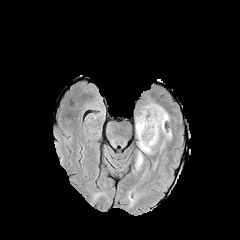
FLAIR MRI.
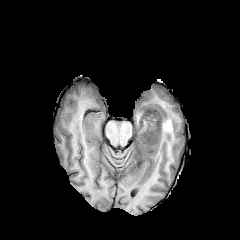
T1-weighted magnetic resonance.
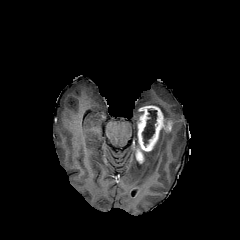
Post-contrast T1-weighted MR of the same slice.
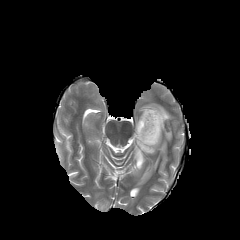
T2-weighted MRI of the same slice.
240x240; Brain
Non-enhancing tumor core at x1=163 y1=118 x2=173 y2=127, x1=142 y1=108 x2=157 y2=147.
Edema at x1=145 y1=132 x2=161 y2=153, x1=162 y1=130 x2=171 y2=139, x1=135 y1=147 x2=141 y2=170, x1=146 y1=103 x2=169 y2=119.
Enhancing tumor at x1=136 y1=149 x2=143 y2=163, x1=138 y1=106 x2=171 y2=151.